CT image
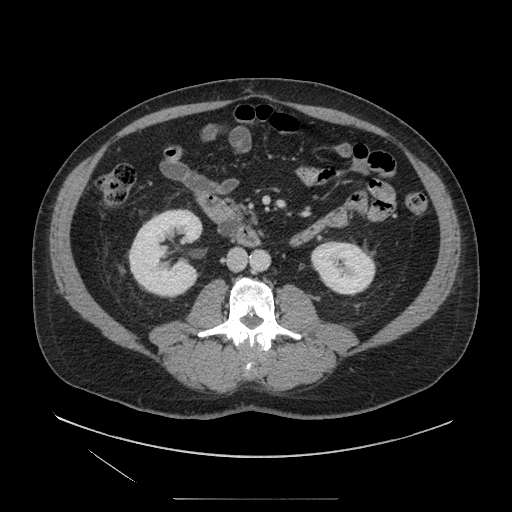
The pancreas is bounded by 210 205 244 242. The pancreatic tumor is located at 219 216 242 236.